FLAIR MR.
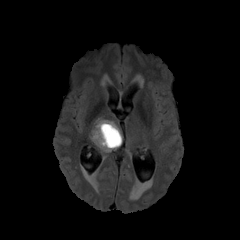
T1-weighted magnetic resonance.
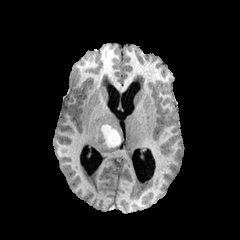
Post-contrast T1-weighted MR image.
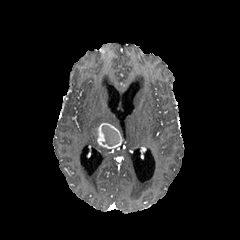
T2-weighted magnetic resonance.
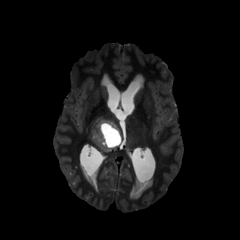
The enhancing tumor appears at x1=97, y1=123, x2=121, y2=148. The edema is bounded by x1=89, y1=118, x2=118, y2=152. The non-enhancing tumor core is at x1=101, y1=124, x2=120, y2=146.